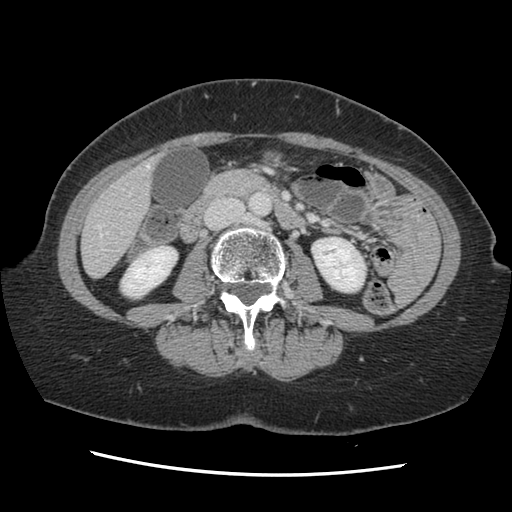 CT | Abdomen
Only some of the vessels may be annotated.
Hepatic vessel: x1=146 y1=163 x2=149 y2=168, x1=97 y1=225 x2=107 y2=235.